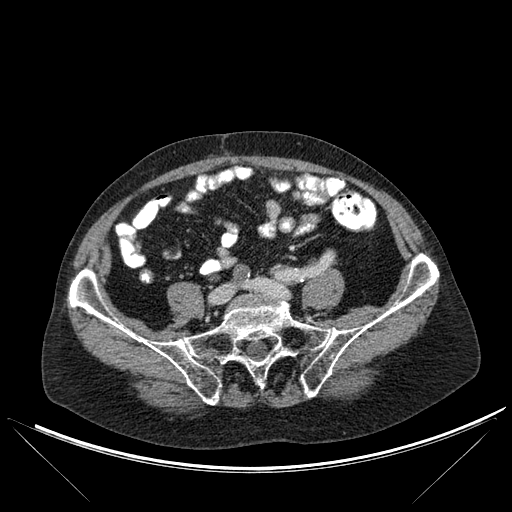
CT slice
bone:
  - box(69, 254, 438, 404)